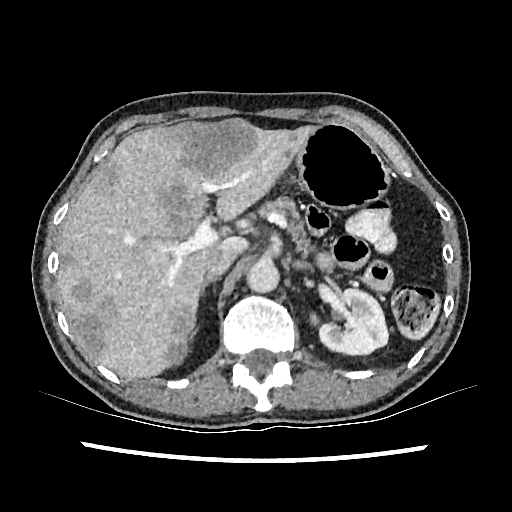

Computed tomography, 512x512
The liver lies within {"x1": 59, "y1": 128, "x2": 311, "y2": 377}. The kidney is at {"x1": 319, "y1": 285, "x2": 394, "y2": 358}. 8 focal liver lesion regions appear at {"x1": 170, "y1": 120, "x2": 256, "y2": 177}, {"x1": 71, "y1": 277, "x2": 92, "y2": 302}, {"x1": 61, "y1": 253, "x2": 74, "y2": 268}, {"x1": 159, "y1": 183, "x2": 191, "y2": 233}, {"x1": 102, "y1": 167, "x2": 114, "y2": 180}, {"x1": 170, "y1": 307, "x2": 192, "y2": 360}, {"x1": 287, "y1": 130, "x2": 297, "y2": 140}, {"x1": 72, "y1": 296, "x2": 114, "y2": 359}.